Head, Slice 94 of 155, 240x240
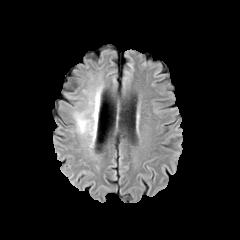
FLAIR magnetic resonance.
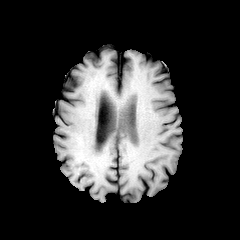
T1-weighted MR of the same slice.
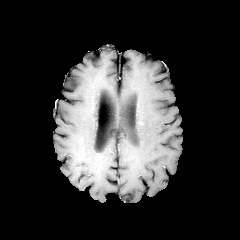
Post-contrast T1-weighted MR of the same slice.
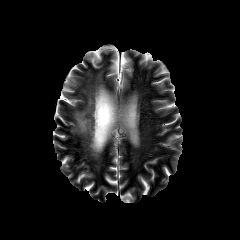
T2-weighted MR image.
The edema is located at 73 82 103 151.